240x240 px
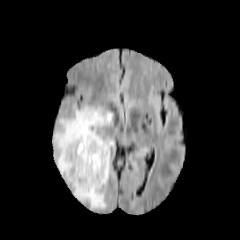
FLAIR MRI.
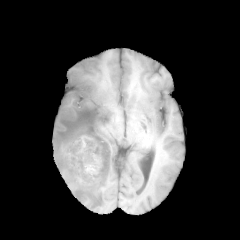
T1-weighted MR image.
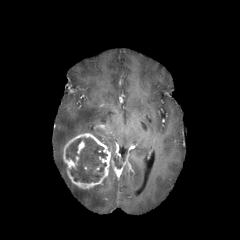
Post-contrast T1-weighted magnetic resonance of the same slice.
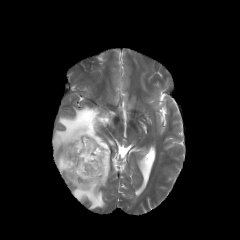
T2-weighted magnetic resonance.
2 non-enhancing tumor core regions appear at (65, 138, 82, 163), (69, 138, 108, 183). The edema is located at (53, 104, 113, 209). 2 enhancing tumor regions are bounded by (63, 133, 111, 188), (77, 139, 85, 154).